CT image | Slice index 144 | Abdomen

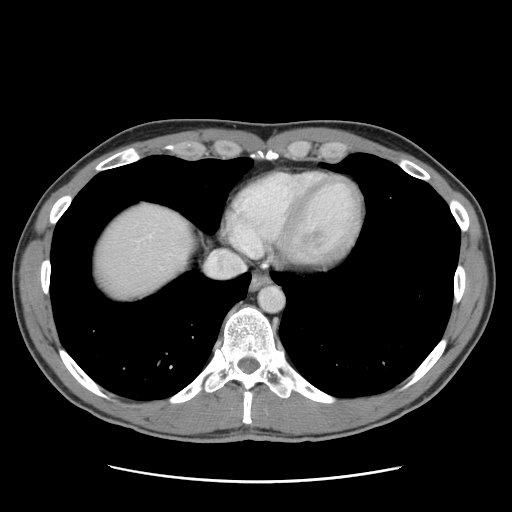
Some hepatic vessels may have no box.
The hepatic vessel is bounded by (148, 236, 150, 238).